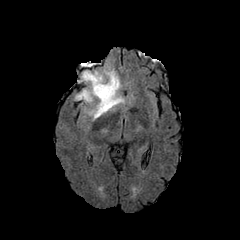
FLAIR magnetic resonance.
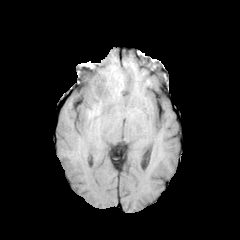
T1-weighted MR image.
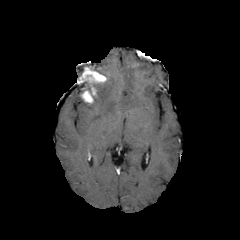
Post-contrast T1-weighted MR image.
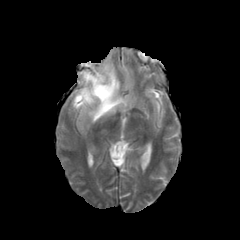
T2-weighted MR.
Head, 240x240 px
Annotated regions:
- enhancing tumor: (x1=77, y1=67, x2=107, y2=104)
- edema: (x1=91, y1=62, x2=125, y2=121)